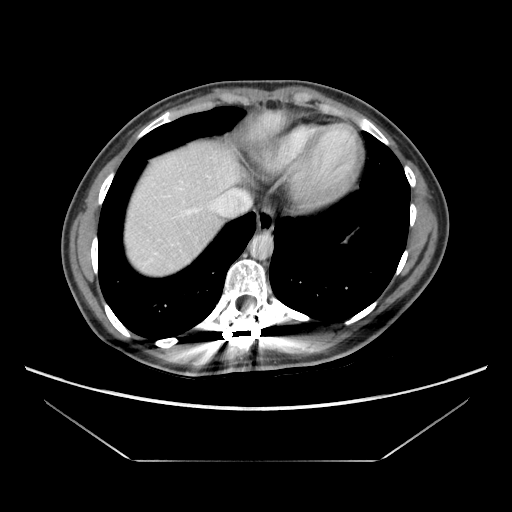
CT image
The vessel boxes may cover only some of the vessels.
hepatic_vessel:
  - [x1=209, y1=190, x2=249, y2=214]
  - [x1=179, y1=208, x2=200, y2=216]